Computed tomography. Field of view 388x388 mm. Slice index 490. 512x512. Liver.

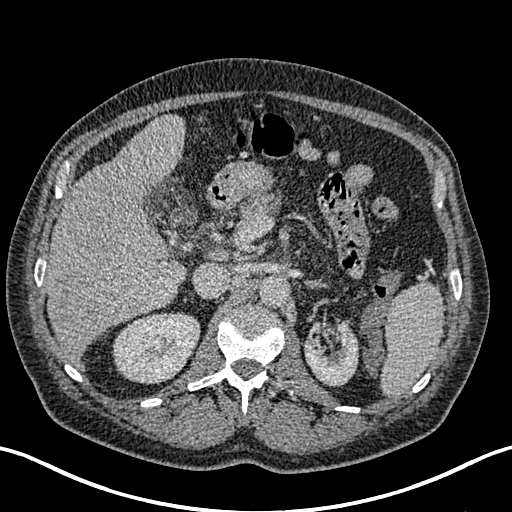 {
  "hepatic_lesion": [
    "54:282:79:319",
    "88:310:97:320"
  ],
  "kidney": [
    "305:324:357:385",
    "114:314:199:382"
  ],
  "liver": [
    "46:116:186:366"
  ]
}